Abdomen. Slice 62 of 82. Computed tomography. 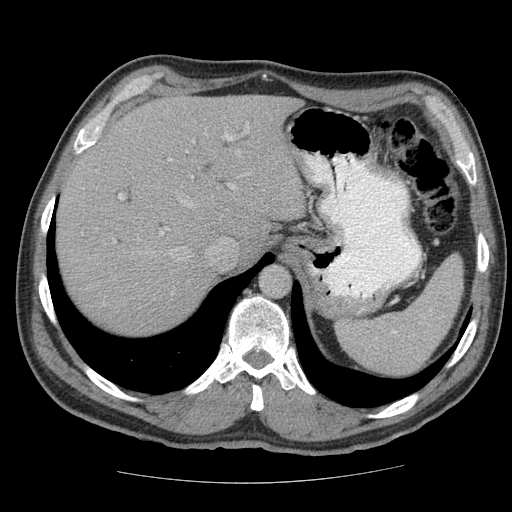

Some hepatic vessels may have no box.
12 hepatic vessel regions are located at (left=113, top=241, right=115, bottom=243), (left=208, top=240, right=233, bottom=260), (left=179, top=197, right=194, bottom=206), (left=167, top=247, right=190, bottom=260), (left=118, top=194, right=124, bottom=199), (left=228, top=184, right=234, bottom=188), (left=190, top=175, right=191, bottom=178), (left=159, top=229, right=167, bottom=234), (left=192, top=141, right=193, bottom=143), (left=224, top=134, right=232, bottom=140), (left=169, top=160, right=171, bottom=161), (left=245, top=123, right=247, bottom=131).